CT image, Abdomen, Field of view 411 mm wide, 0.80 mm slice spacing

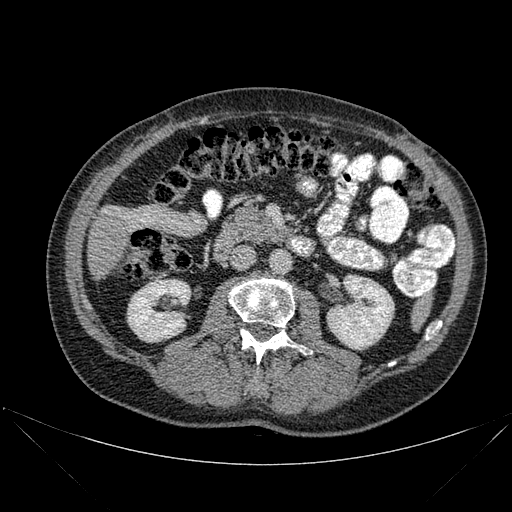

4 bone regions are located at box(426, 321, 441, 339); box(229, 278, 294, 327); box(240, 328, 311, 363); box(253, 379, 258, 389). 2 kidney regions are located at box(127, 280, 190, 341); box(327, 275, 393, 349). The liver lies within box(88, 212, 130, 279).